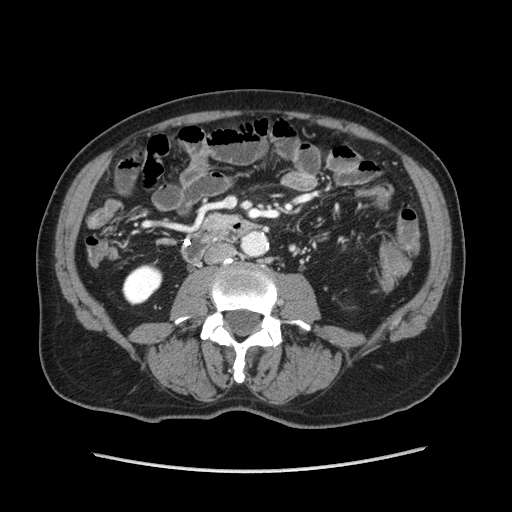 CT image. {"pancreas": ["206 214 236 228"]}